CT scan slice; Image size 512x512; Field of view 439 mm wide, 0.80 mm slice spacing 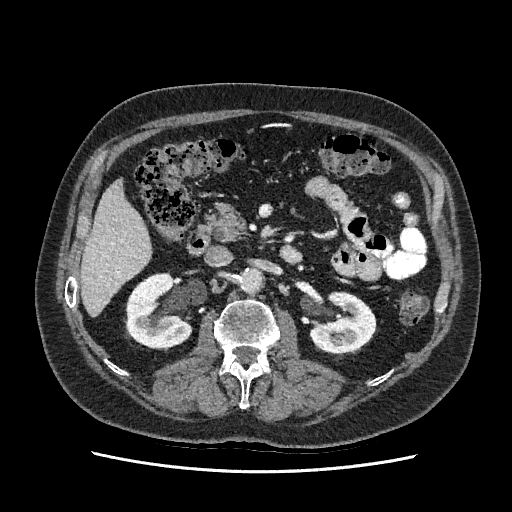
<segmentation>
  <kidney>311,293,375,352; 127,274,190,347</kidney>
  <liver>81,181,150,315</liver>
</segmentation>